Field of view 240 mm wide, 1.00 mm slice spacing | Brain | Slice index 110
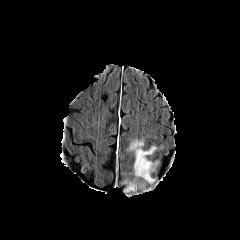
FLAIR MR.
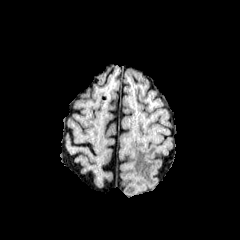
T1-weighted MRI.
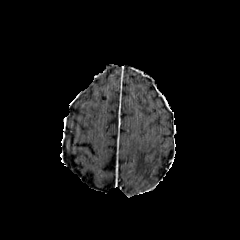
Same slice, post-contrast T1-weighted MRI.
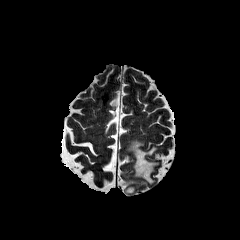
T2-weighted magnetic resonance.
Annotated regions:
- edema: [x1=122, y1=139, x2=158, y2=193]